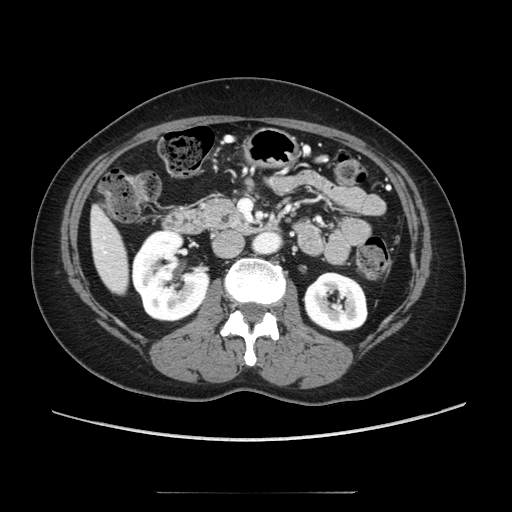

CT image | Abdomen | 512x512

{
  "pancreas": [
    "[198,199,250,231]"
  ]
}